MRI slice, Cardiac, Field of view 400 mm wide, 1.37 mm slice spacing 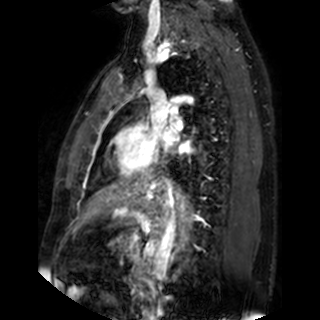

Segmented structures:
- left atrium: 178,142,190,152; 164,129,177,144